Brain; Slice 59/155
FLAIR MRI.
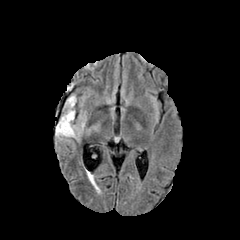
T1-weighted MR image.
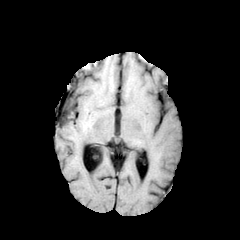
Post-contrast T1-weighted MR.
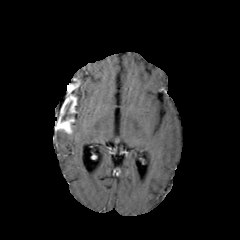
T2-weighted MR image.
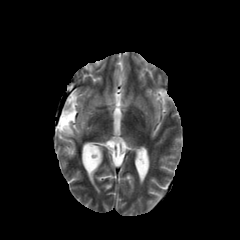
Annotated regions:
• enhancing tumor: [61, 94, 76, 113], [56, 114, 73, 133]
• non-enhancing tumor core: [56, 85, 76, 124]
• edema: [55, 92, 86, 145]